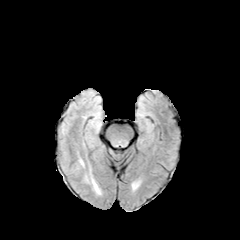
FLAIR MRI.
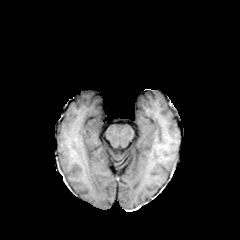
T1-weighted magnetic resonance.
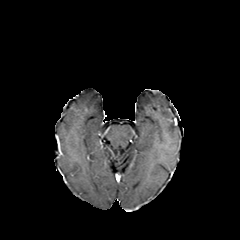
Post-contrast T1-weighted magnetic resonance.
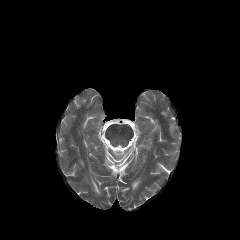
T2-weighted MR.
Brain
Annotated regions:
• edema: x1=92, y1=179, x2=100, y2=193